Field of view 240 mm wide, 1.00 mm slice spacing
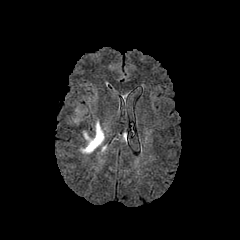
FLAIR MR image.
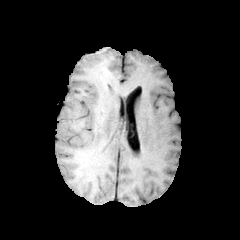
T1-weighted magnetic resonance of the same slice.
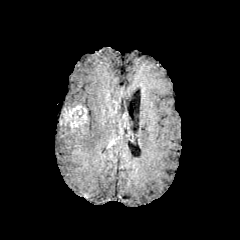
Post-contrast T1-weighted MR.
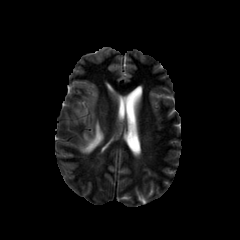
T2-weighted MRI of the same slice.
edema:
  - (80, 119, 104, 154)
non-enhancing_tumor_core:
  - (58, 106, 86, 126)